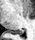

Image size 35x40 | Hippocampus | MRI slice

Posterior hippocampus — region(8, 29, 23, 34).